CT, Image width 424 mm, Slice index 59

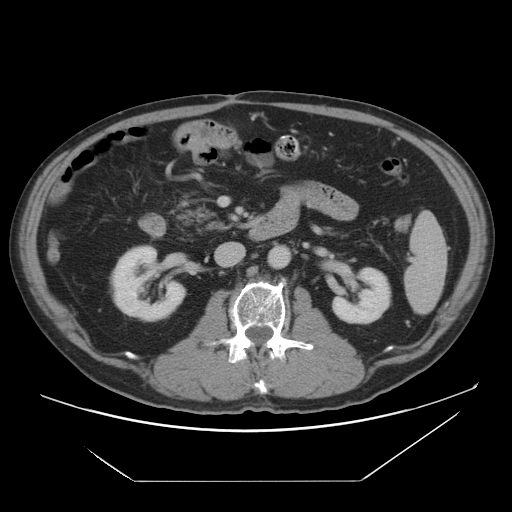
{"kidney": ["rect(333, 268, 389, 322)", "rect(113, 247, 184, 319)"]}